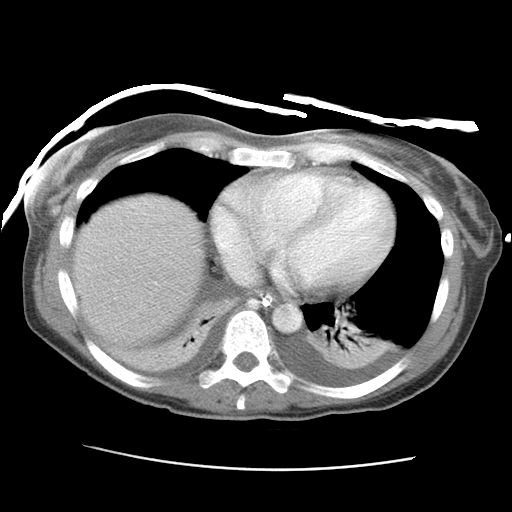

CT slice

Liver: bounding box box(72, 195, 203, 345).